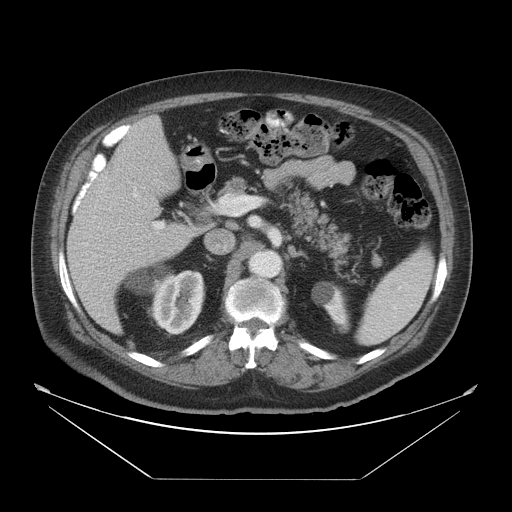
CT scan slice, Abdomen
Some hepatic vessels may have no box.
liver_tumor:
  - (left=166, top=169, right=180, bottom=188)
  - (left=104, top=160, right=118, bottom=179)
hepatic_vessel:
  - (left=133, top=188, right=137, bottom=197)
  - (left=153, top=222, right=163, bottom=229)
  - (left=207, top=232, right=229, bottom=252)
  - (left=220, top=195, right=240, bottom=215)
  - (left=200, top=229, right=203, bottom=231)